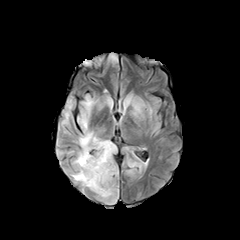
FLAIR MR image.
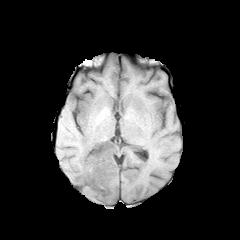
T1-weighted MRI of the same slice.
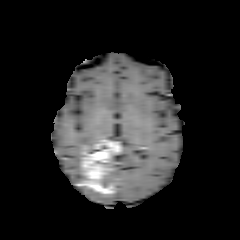
Post-contrast T1-weighted MRI.
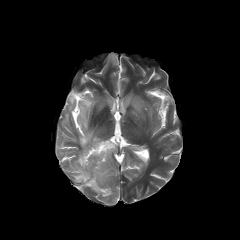
T2-weighted MRI.
Brain; 240x240
edema:
  - 66 96 101 182
  - 62 98 74 123
  - 104 172 112 184
non-enhancing_tumor_core:
  - 82 140 101 153
  - 95 154 113 189
enhancing_tumor:
  - 80 140 116 195